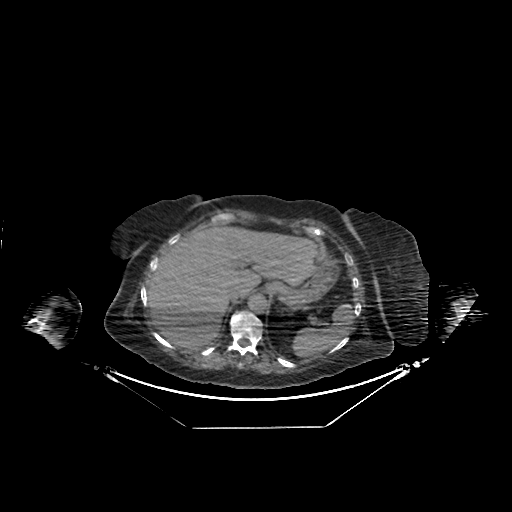

CT slice
<segmentation>
  <liver>(left=146, top=224, right=319, bottom=350)</liver>
</segmentation>